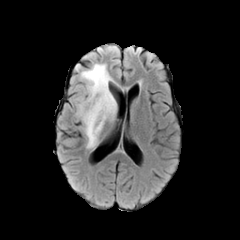
FLAIR MR.
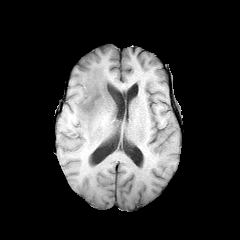
T1-weighted MRI.
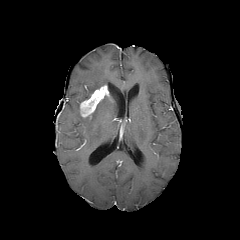
Same slice, post-contrast T1-weighted MR image.
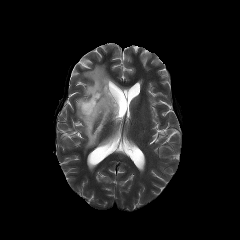
T2-weighted MRI of the same slice.
<segmentation>
  <enhancing_tumor>{"x1": 79, "y1": 84, "x2": 111, "y2": 118}</enhancing_tumor>
  <edema>{"x1": 76, "y1": 63, "x2": 118, "y2": 148}</edema>
  <non-enhancing_tumor_core>{"x1": 78, "y1": 88, "x2": 95, "y2": 107}, {"x1": 92, "y1": 96, "x2": 108, "y2": 116}</non-enhancing_tumor_core>
</segmentation>